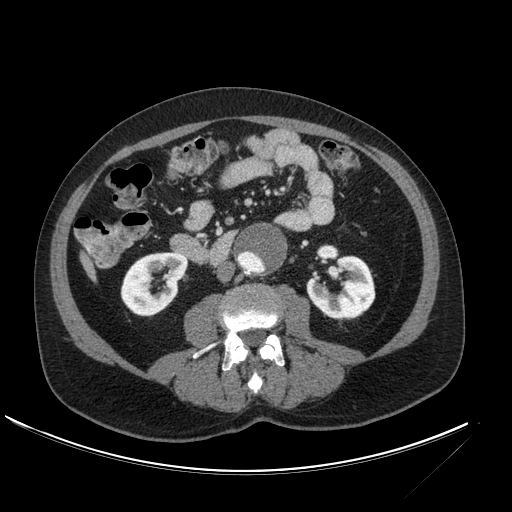
Computed tomography
Liver — [80, 251, 97, 281].
Kidney — [122, 253, 186, 314], [318, 246, 336, 254], [307, 257, 374, 317].